512x512. Image width 500 mm. Slice 70/148. Computed tomography.

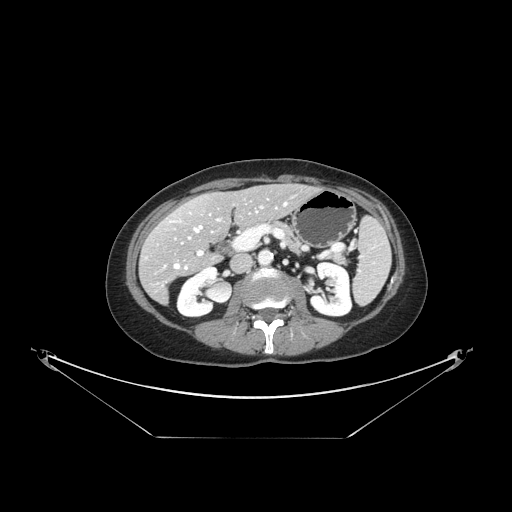
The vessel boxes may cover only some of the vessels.
hepatic vessel: l=198, t=251, r=202, b=255; l=194, t=226, r=201, b=231